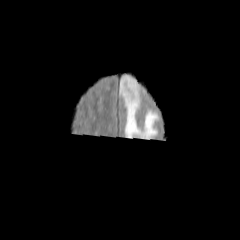
FLAIR MR.
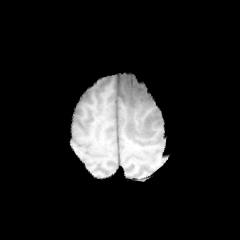
Same slice, T1-weighted magnetic resonance.
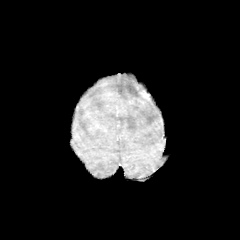
Post-contrast T1-weighted MR image of the same slice.
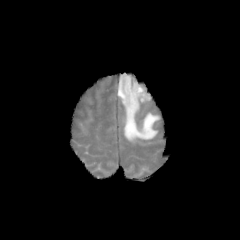
Same slice, T2-weighted MR.
Head
Edema: [x1=117, y1=74, x2=160, y2=141].